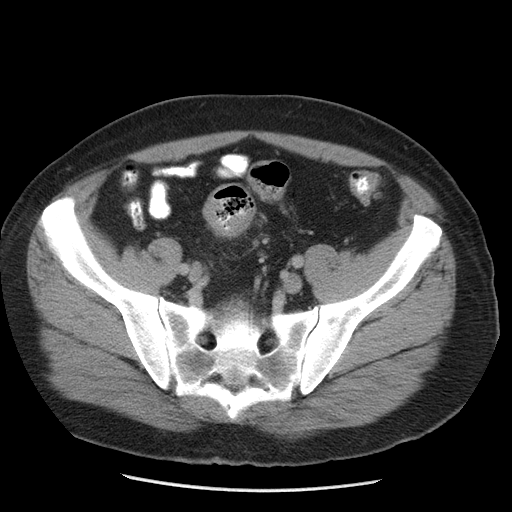
Computed tomography.

<segmentation>
  <colon_tumor>202, 199, 254, 235</colon_tumor>
</segmentation>